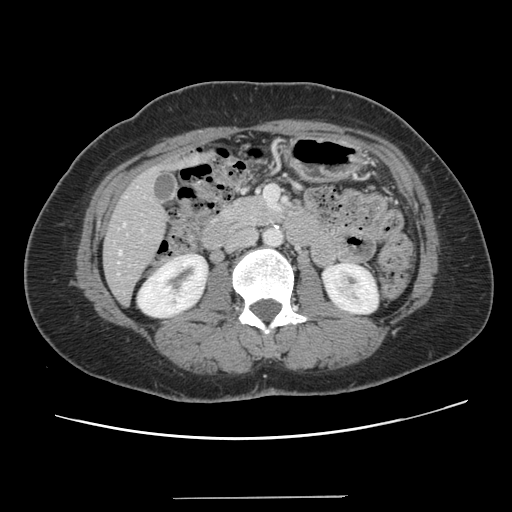
Abdomen | 512x512 | CT scan slice
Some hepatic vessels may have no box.
<segmentation>
  <hepatic_vessel>x1=141 y1=229 x2=142 y2=231, x1=118 y1=250 x2=121 y2=254, x1=123 y1=223 x2=125 y2=226</hepatic_vessel>
</segmentation>